Computed tomography 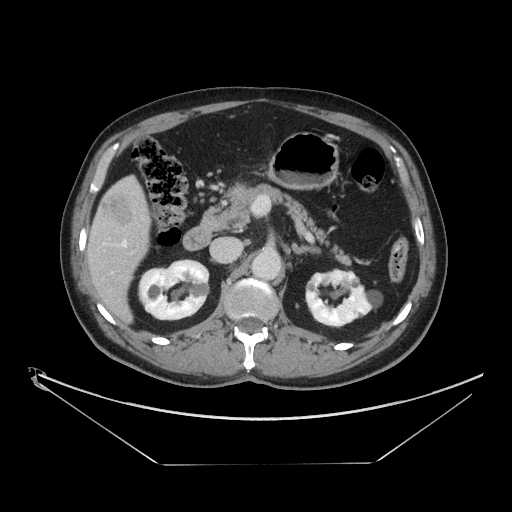 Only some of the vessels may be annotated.
2 hepatic vessel regions appear at [x1=121, y1=240, x2=126, y2=246], [x1=112, y1=272, x2=113, y2=273]. The liver tumor is bounded by [x1=99, y1=192, x2=134, y2=227].